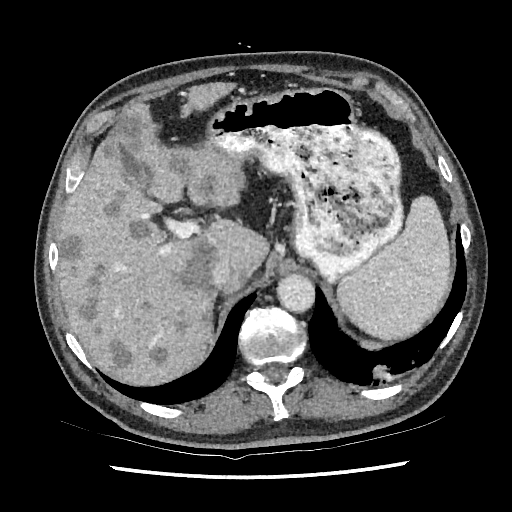
CT. 512x512.
Liver = x1=183 y1=83 x2=232 y2=117, x1=58 y1=103 x2=268 y2=384.
Liver lesion = x1=104 y1=195 x2=123 y2=218, x1=127 y1=221 x2=150 y2=242, x1=61 y1=236 x2=81 y2=262, x1=111 y1=338 x2=132 y2=369, x1=104 y1=113 x2=141 y2=156, x1=196 y1=173 x2=220 y2=197, x1=196 y1=305 x2=211 y2=326, x1=175 y1=318 x2=193 y2=331, x1=151 y1=346 x2=167 y2=363, x1=170 y1=154 x2=191 y2=175, x1=240 y1=270 x2=246 y2=282, x1=174 y1=239 x2=217 y2=295, x1=81 y1=264 x2=108 y2=319.